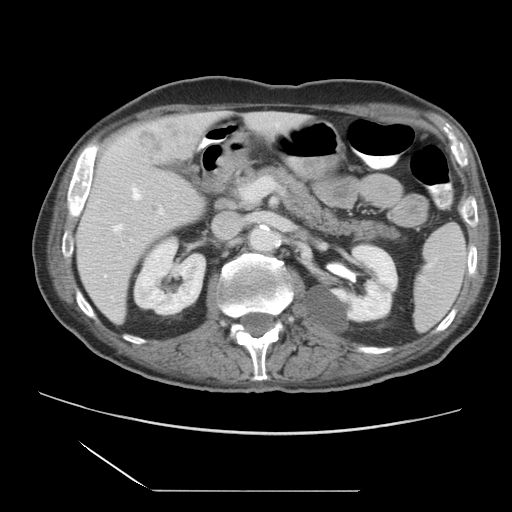 CT slice. Liver.
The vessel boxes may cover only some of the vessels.
5 hepatic vessel regions are located at box(242, 177, 274, 200); box(112, 298, 113, 299); box(129, 185, 142, 200); box(159, 208, 163, 214); box(114, 225, 122, 231). The liver tumor appears at box(134, 120, 195, 162).